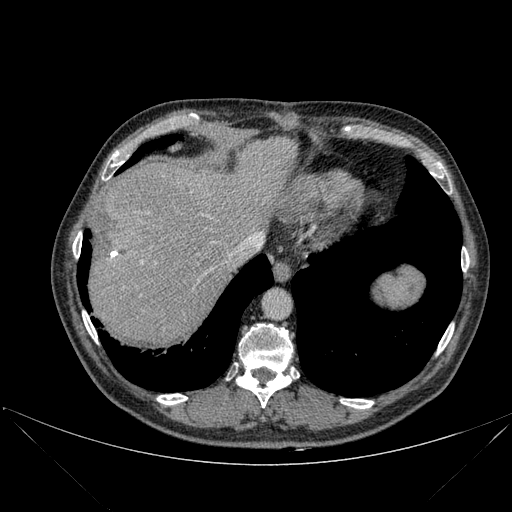

CT slice

{
  "liver": [
    "<box>89,137,297,346</box>"
  ],
  "lung": [
    "<box>116,135,180,174</box>",
    "<box>77,229,91,309</box>",
    "<box>99,254,273,391</box>",
    "<box>291,156,462,396</box>"
  ],
  "bone": [
    "<box>157,394,187,404</box>",
    "<box>461,247,469,271</box>",
    "<box>73,232,81,258</box>",
    "<box>236,324,293,407</box>",
    "<box>105,152,124,171</box>",
    "<box>82,311,97,343</box>",
    "<box>340,399,373,408</box>",
    "<box>437,326,453,353</box>"
  ]
}